CT image, Slice 288/427 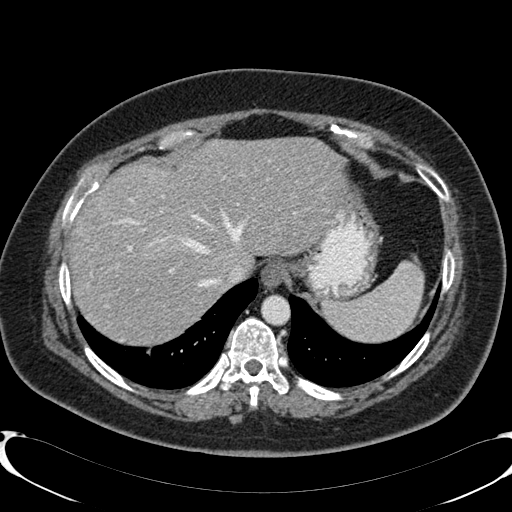

Segmented structures:
• hepatic lesion: rect(90, 271, 99, 288)
• liver: rect(72, 137, 347, 343)